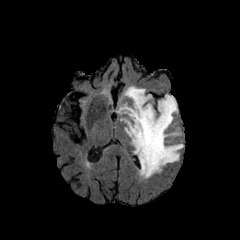
FLAIR MRI.
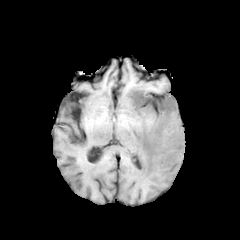
Same slice, T1-weighted MRI.
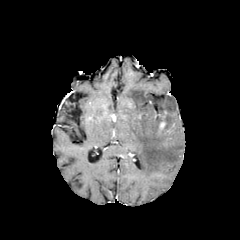
Same slice, post-contrast T1-weighted MR.
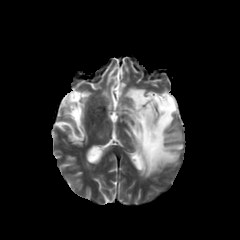
Same slice, T2-weighted MRI.
edema: 113,86,183,178